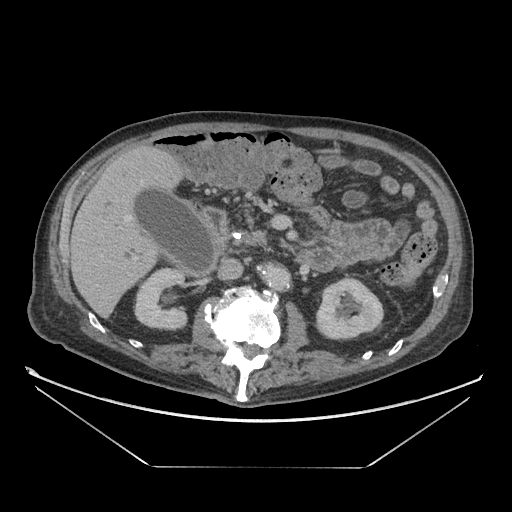 Image size 512x512; Computed tomography
The pancreas appears at (left=236, top=230, right=268, bottom=247). The pancreatic tumor is located at (left=253, top=232, right=263, bottom=242).